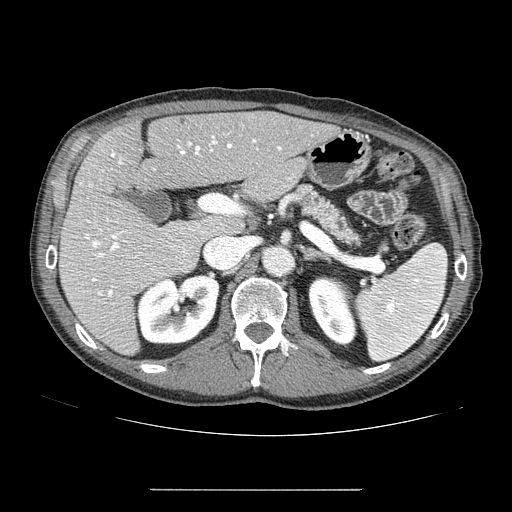
CT scan slice. Pancreas — 297, 185, 361, 246.